Field of view 240x240 mm, Brain
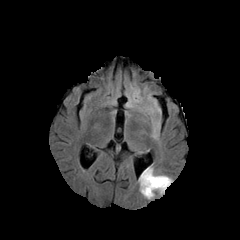
FLAIR MR.
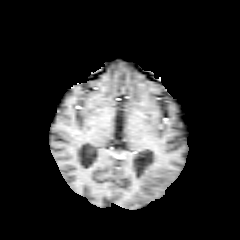
T1-weighted MR image of the same slice.
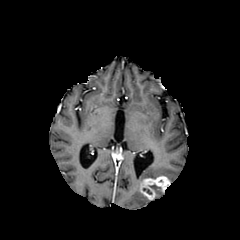
Post-contrast T1-weighted MRI of the same slice.
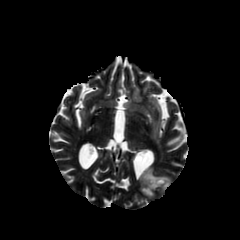
T2-weighted MRI.
Findings:
- edema: x1=153, y1=187, x2=164, y2=196; x1=137, y1=164, x2=158, y2=199
- enhancing tumor: x1=140, y1=176, x2=170, y2=200